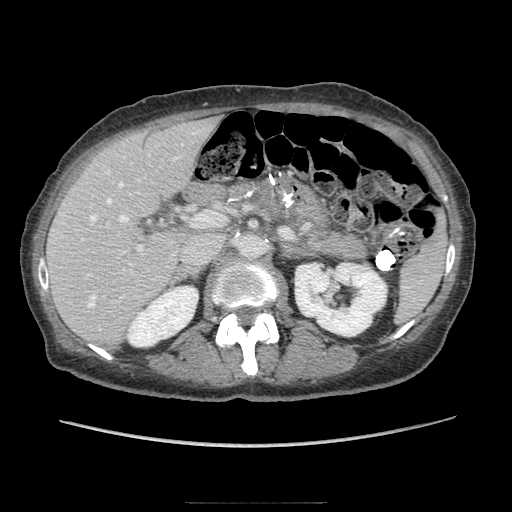
CT. The pancreas is at [305, 231, 366, 258].